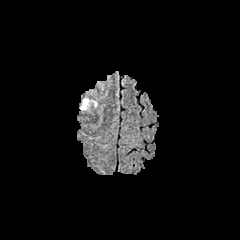
FLAIR MRI.
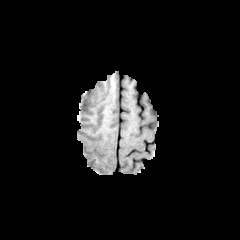
T1-weighted MR.
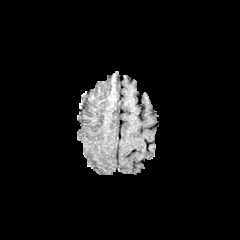
Post-contrast T1-weighted MR.
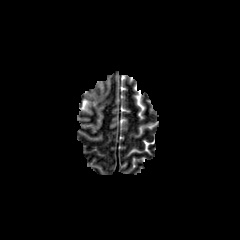
T2-weighted MR image.
Edema: bounding box bbox=[81, 99, 97, 110].